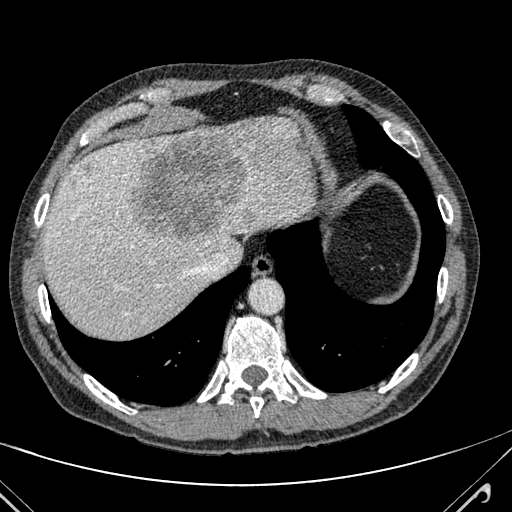 CT slice | Abdomen

2 focal liver lesion regions appear at bbox=[132, 134, 245, 245]; bbox=[246, 211, 255, 220]. The liver lies within bbox=[45, 117, 315, 338].